CT

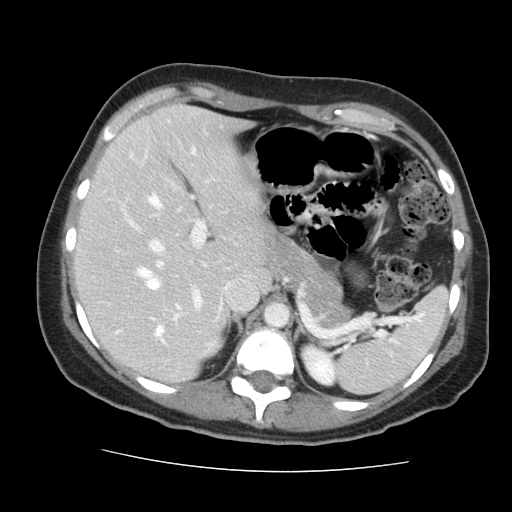 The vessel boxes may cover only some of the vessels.
Annotated regions:
• hepatic vessel: box(193, 290, 199, 307); box(192, 223, 204, 244); box(155, 327, 162, 338); box(192, 148, 194, 153); box(150, 241, 162, 252); box(157, 262, 161, 266); box(176, 305, 179, 313); box(138, 268, 158, 288); box(174, 315, 177, 319); box(128, 220, 133, 225)